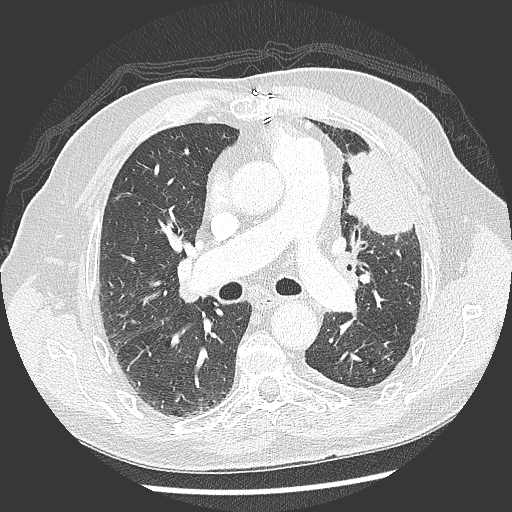
CT scan slice
Lung tumor: 346,149,412,234.